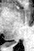 MRI

The posterior hippocampus lies within 8,41,15,45.